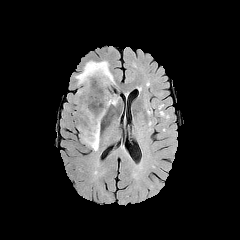
FLAIR MRI.
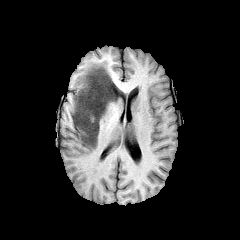
T1-weighted MR.
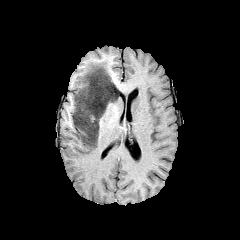
Post-contrast T1-weighted magnetic resonance.
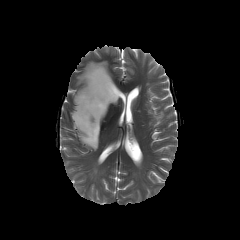
Same slice, T2-weighted MR.
Head
edema:
  - region(86, 136, 99, 150)
  - region(76, 61, 107, 90)
non-enhancing_tumor_core:
  - region(74, 67, 119, 147)